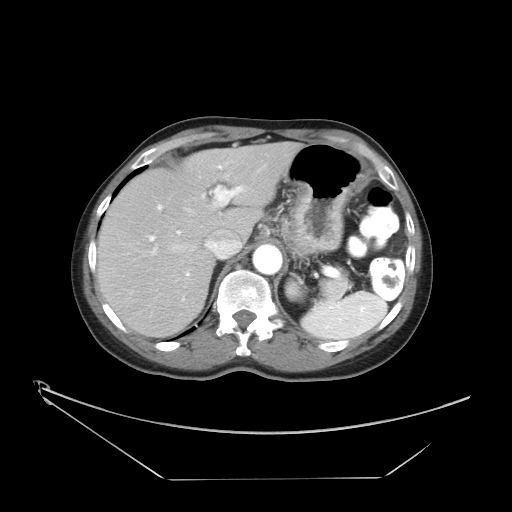 Liver; Image size 512x512; Computed tomography
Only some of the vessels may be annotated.
hepatic_vessel:
  - x1=157, y1=205, x2=161, y2=209
  - x1=202, y1=194, x2=203, y2=196
  - x1=187, y1=209, x2=190, y2=211
  - x1=217, y1=230, x2=228, y2=233
  - x1=149, y1=235, x2=154, y2=240
  - x1=186, y1=273, x2=189, y2=275
  - x1=218, y1=165, x2=221, y2=168
  - x1=182, y1=298, x2=184, y2=300
  - x1=176, y1=231, x2=180, y2=233
  - x1=214, y1=186, x2=242, y2=204
  - x1=205, y1=239, x2=242, y2=254
  - x1=174, y1=246, x2=180, y2=248
  - x1=151, y1=244, x2=156, y2=254
  - x1=186, y1=243, x2=194, y2=249